Slice 31 of 76 | Field of view 330x330 mm | Image size 512x512 | CT 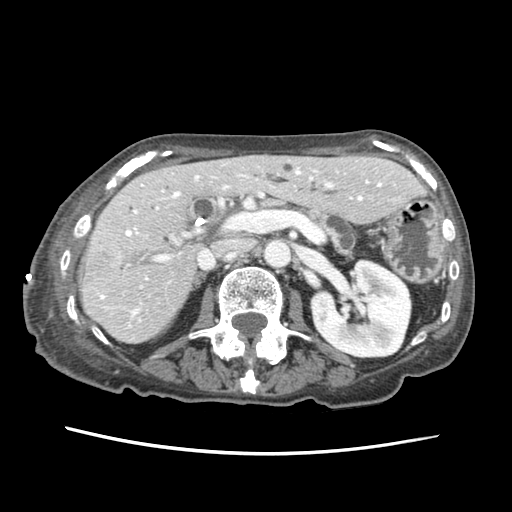

Segmented structures:
• pancreas: (left=303, top=210, right=355, bottom=255)